Image width 391 mm, CT slice

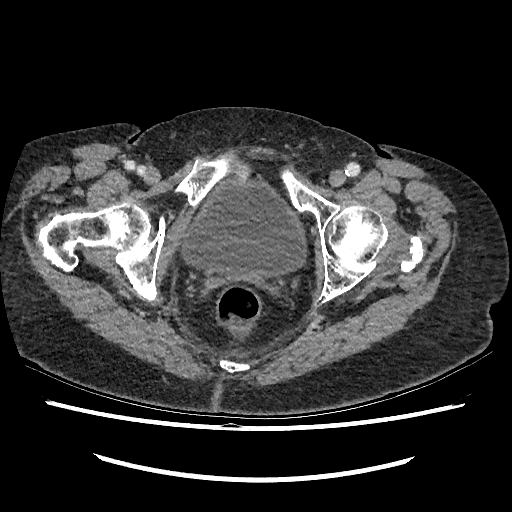 The urinary bladder is at <bbox>177, 177, 306, 288</bbox>.